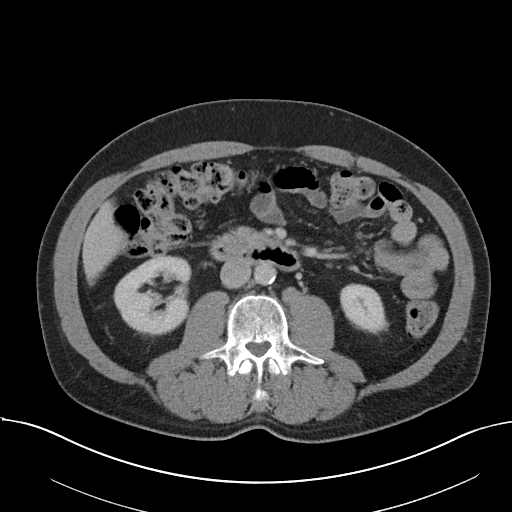
CT slice
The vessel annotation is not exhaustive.
hepatic_vessel:
  - (103, 220, 106, 223)